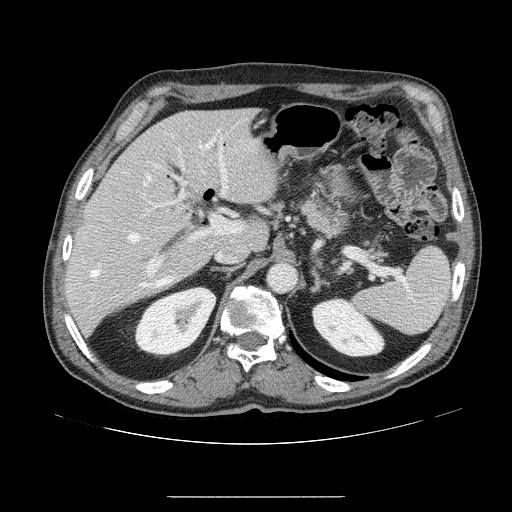
CT scan slice. Pancreas: l=361, t=239, r=391, b=265; l=265, t=189, r=355, b=241.